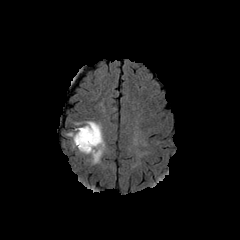
FLAIR MRI.
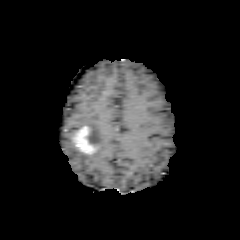
T1-weighted MR image of the same slice.
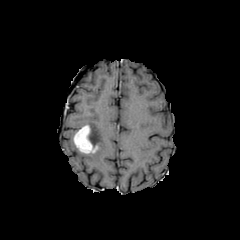
Post-contrast T1-weighted MR image.
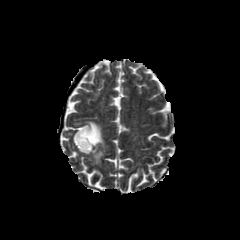
Same slice, T2-weighted MRI.
edema: bbox=[83, 121, 104, 163] | enhancing tumor: bbox=[73, 124, 98, 153] | non-enhancing tumor core: bbox=[88, 128, 95, 145]